FLAIR MR image.
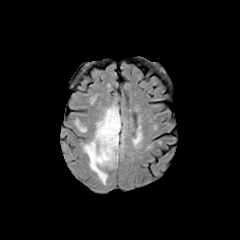
T1-weighted MR.
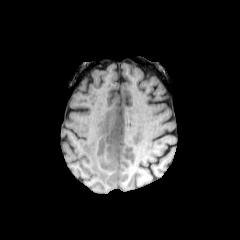
Post-contrast T1-weighted MR image.
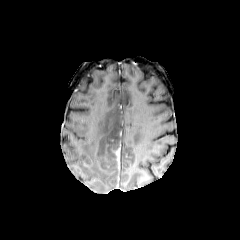
T2-weighted magnetic resonance.
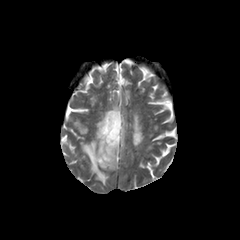
The non-enhancing tumor core is located at <bbox>111, 143, 119, 167</bbox>. The enhancing tumor lies within <bbox>114, 145, 120, 169</bbox>. The edema is located at <bbox>81, 104, 127, 185</bbox>.